Image size 512x512 | Slice 21/44 | Image width 430 mm | CT image 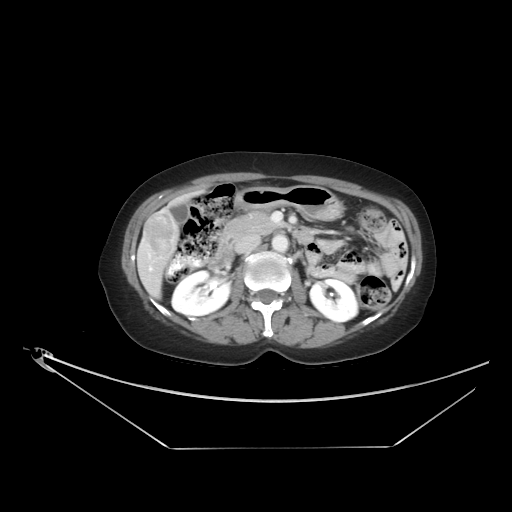

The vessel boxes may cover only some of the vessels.
liver tumor: <box>144,210,176,262</box>